FLAIR MR image.
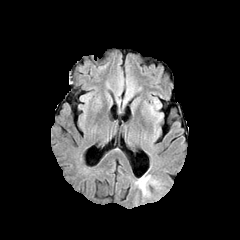
T1-weighted MR.
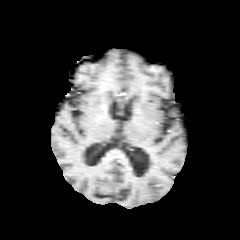
Post-contrast T1-weighted MR image.
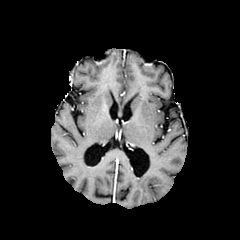
T2-weighted MR image.
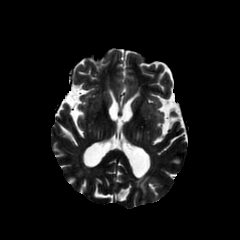
Brain
Edema — box(139, 175, 152, 190).